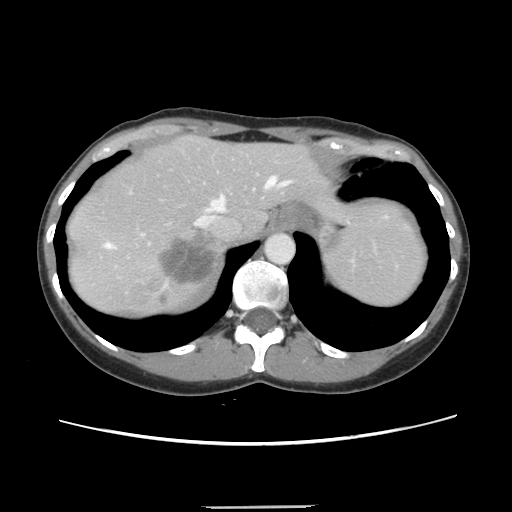 Abdomen, CT image
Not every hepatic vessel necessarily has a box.
The liver tumor lies within {"x1": 162, "y1": 239, "x2": 214, "y2": 284}. 5 hepatic vessel regions are bounded by {"x1": 141, "y1": 233, "x2": 142, "y2": 235}, {"x1": 206, "y1": 195, "x2": 224, "y2": 211}, {"x1": 195, "y1": 215, "x2": 212, "y2": 224}, {"x1": 104, "y1": 242, "x2": 115, "y2": 248}, {"x1": 265, "y1": 177, "x2": 287, "y2": 187}.